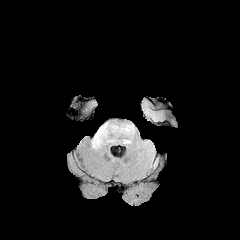
FLAIR MR image.
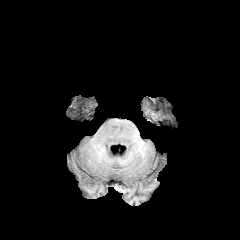
T1-weighted MR.
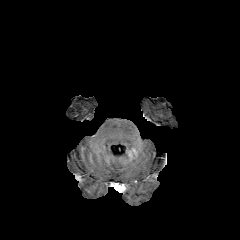
Same slice, post-contrast T1-weighted MRI.
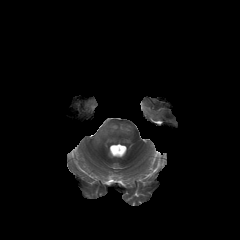
T2-weighted MR.
Image size 240x240; Head
The edema is bounded by l=95, t=126, r=107, b=139.